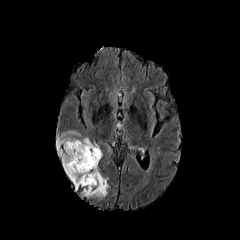
FLAIR MR.
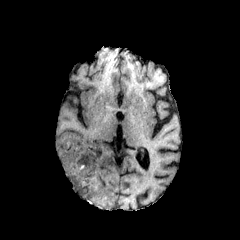
Same slice, T1-weighted MRI.
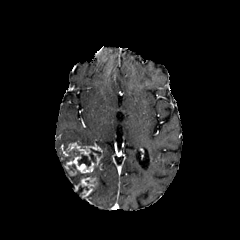
Post-contrast T1-weighted MR of the same slice.
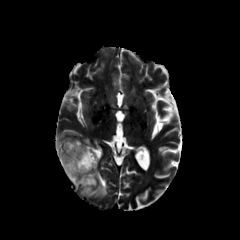
T2-weighted MR.
Image size 240x240.
Edema = box(57, 131, 92, 162); box(68, 167, 108, 197).
Non-enhancing tumor core = box(77, 148, 99, 167); box(67, 149, 80, 160).
Enhancing tumor = box(78, 176, 98, 197); box(62, 142, 102, 173).